CT image, 512x512

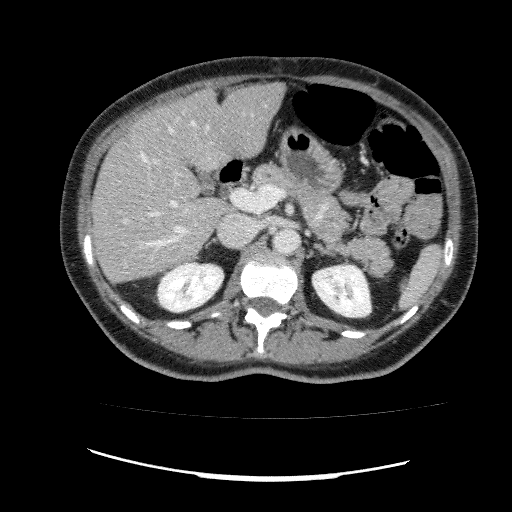 Annotated regions:
• liver: 91, 82, 285, 282
• kidney: 158, 263, 222, 311; 313, 265, 370, 316